CT image

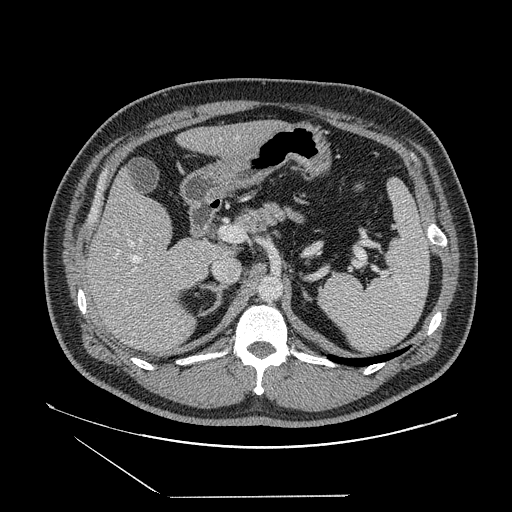
pancreas: 233,200,305,234